CT slice | Field of view 432x432 mm

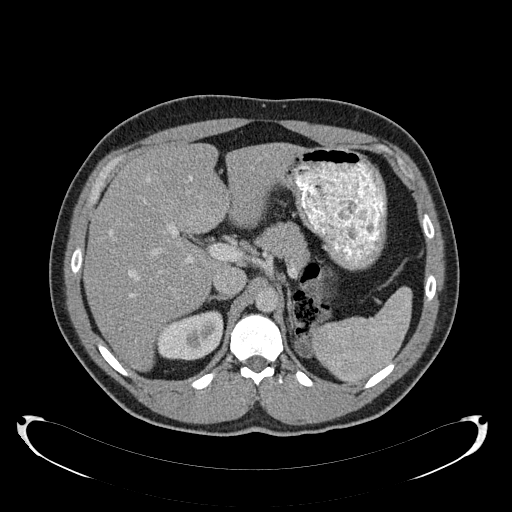 Annotated regions:
* kidney: rect(154, 312, 222, 359)
* liver: rect(84, 143, 301, 371)